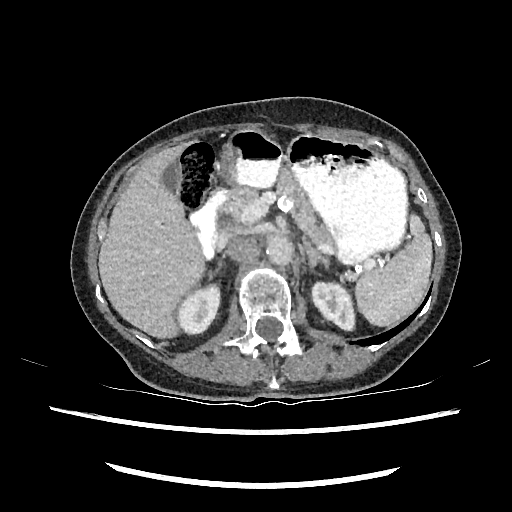
Abdomen. Computed tomography.

Segmented structures:
* liver: l=99, t=141, r=204, b=337
* kidney: l=180, t=288, r=218, b=332; l=313, t=283, r=353, b=328